CT slice | Slice index 398 | Abdomen
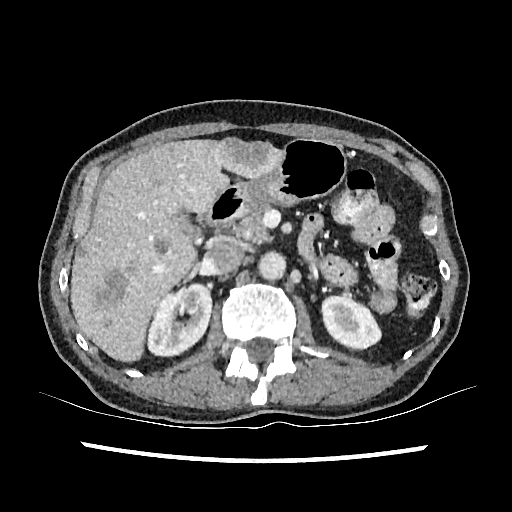

Findings:
- hepatic lesion: x1=95 y1=268 x2=125 y2=305, x1=220 y1=138 x2=271 y2=166, x1=77 y1=247 x2=86 y2=255, x1=154 y1=238 x2=170 y2=254
- liver: x1=71 y1=140 x2=282 y2=360
- kidney: x1=148 y1=284 x2=211 y2=357, x1=322 y1=296 x2=380 y2=348